Computed tomography; 512x512 px; Slice 188 of 432
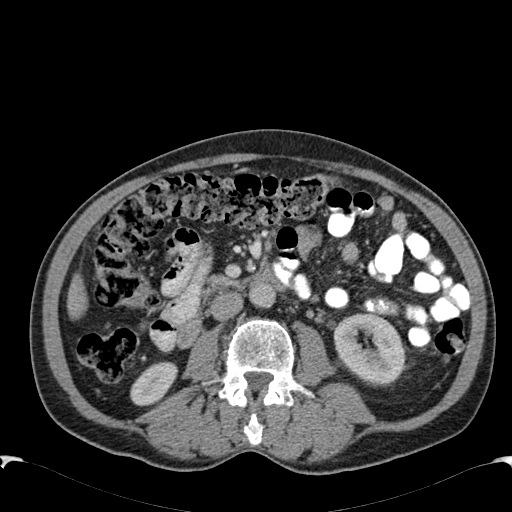

Liver: left=68, top=274, right=88, bottom=319.
Kidney: left=333, top=313, right=404, bottom=383; left=131, top=363, right=177, bottom=405.